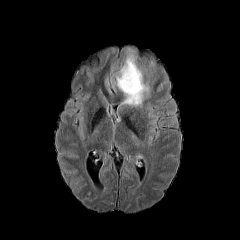
FLAIR MR.
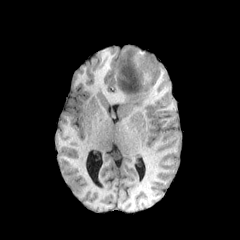
T1-weighted magnetic resonance.
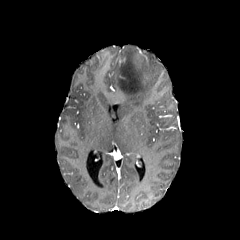
Same slice, post-contrast T1-weighted MR image.
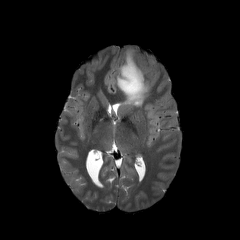
T2-weighted MR image.
Head | 240x240 px
Annotated regions:
• edema: x1=115, y1=54, x2=150, y2=108